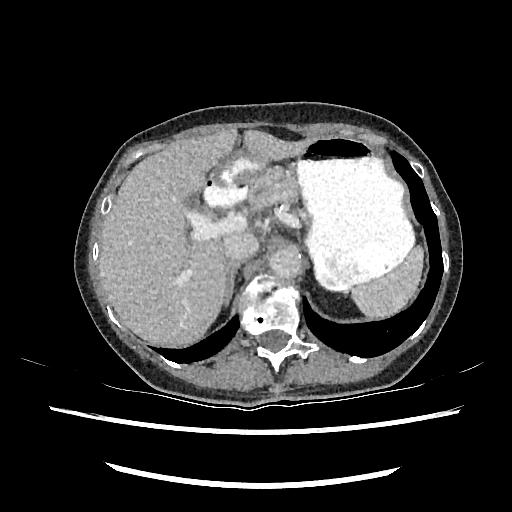
CT image; Image size 512x512
3 liver regions are bounded by [246, 131, 307, 159], [273, 166, 281, 177], [101, 130, 237, 344].